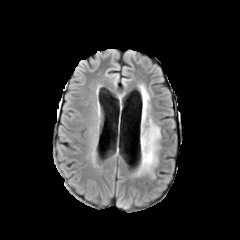
FLAIR MR image.
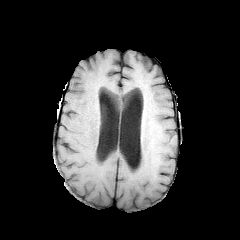
Same slice, T1-weighted MR image.
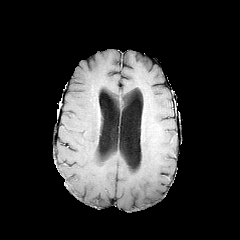
Post-contrast T1-weighted magnetic resonance.
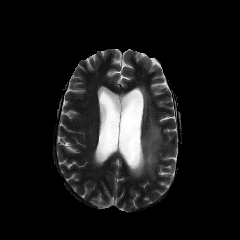
T2-weighted MR image of the same slice.
240x240 px, Brain
edema: bbox=[135, 84, 160, 176]